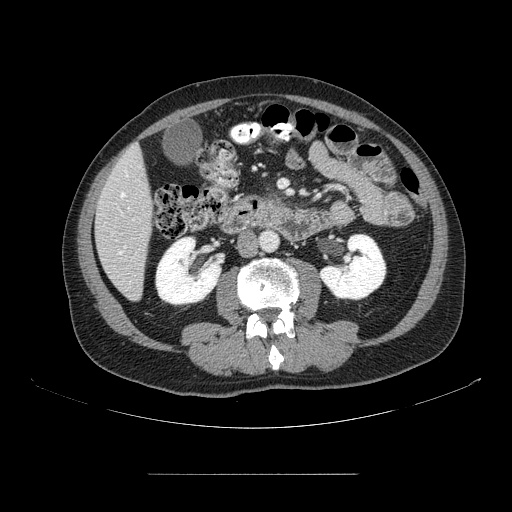
CT
Pancreas: bounding box bbox(249, 195, 290, 229).